CT. Image size 512x512. 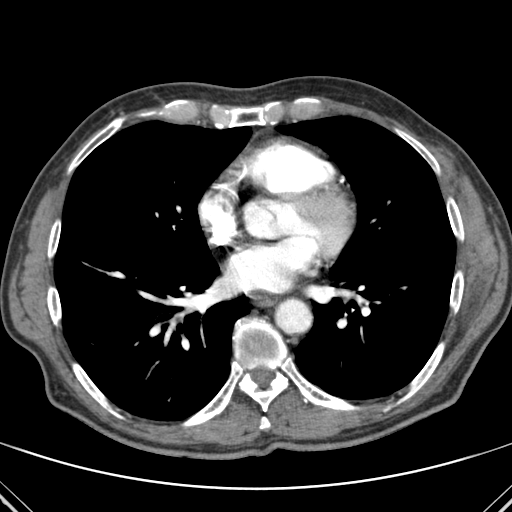

13 bone regions appear at [396, 129, 439, 173], [183, 318, 358, 426], [260, 417, 270, 428], [73, 364, 121, 417], [295, 98, 318, 103], [47, 287, 61, 324], [212, 102, 279, 128], [450, 271, 463, 312], [165, 100, 187, 107], [68, 118, 122, 172], [402, 343, 443, 400], [447, 197, 463, 240], [48, 220, 60, 257]. 2 lung regions appear at [276, 116, 455, 399], [54, 121, 251, 420].